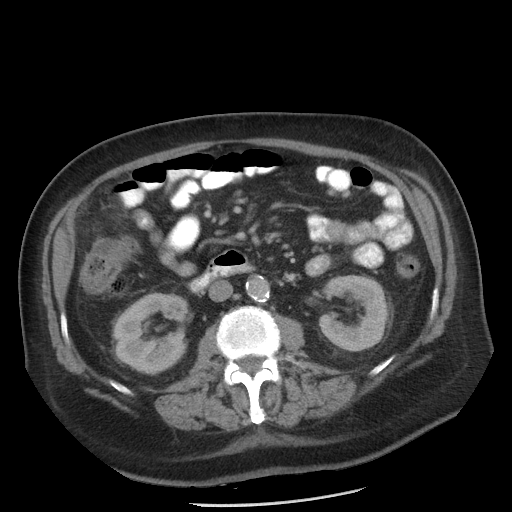 CT image
colon_tumor:
  - (92, 240, 136, 265)